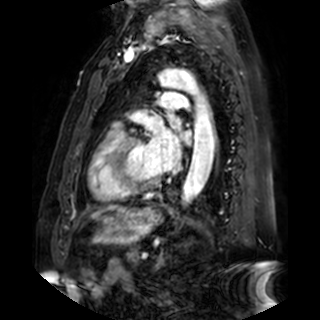

Cardiac. MRI. left atrium: 145 123 191 172, 170 117 181 129